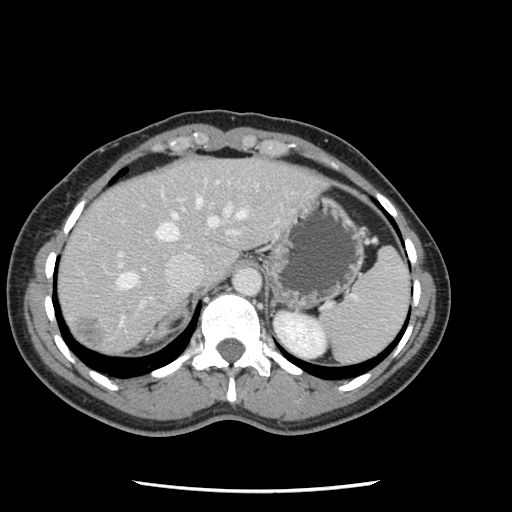 CT

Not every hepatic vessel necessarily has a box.
Hepatic vessel: x1=236 y1=210 x2=245 y2=217, x1=140 y1=302 x2=142 y2=304, x1=208 y1=217 x2=217 y2=225, x1=118 y1=263 x2=120 y2=264, x1=156 y1=222 x2=177 y2=240, x1=172 y1=213 x2=175 y2=217, x1=115 y1=272 x2=137 y2=288, x1=118 y1=253 x2=121 y2=256, x1=227 y1=230 x2=237 y2=233, x1=195 y1=197 x2=201 y2=205, x1=224 y1=206 x2=230 y2=214.
Liver tumor: x1=73 y1=318 x2=102 y2=349.